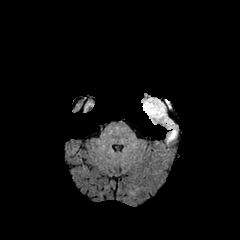
FLAIR MR.
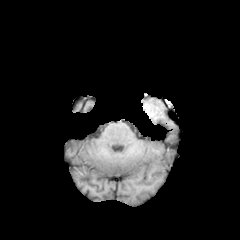
T1-weighted MR image of the same slice.
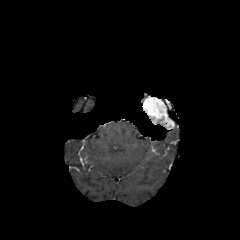
Post-contrast T1-weighted MRI of the same slice.
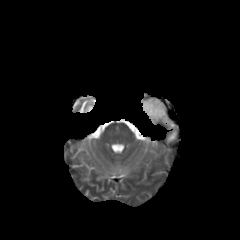
T2-weighted magnetic resonance.
Head
Findings:
- enhancing tumor: (142,97,174,127)